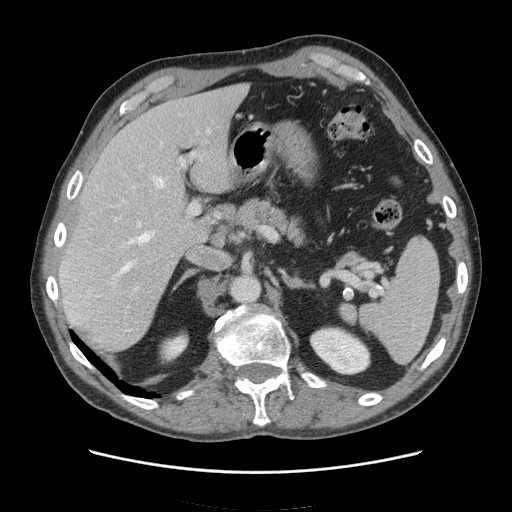

CT slice; Abdomen
- spleen: (x1=336, y1=236, x2=439, y2=363)